T2-weighted MR.
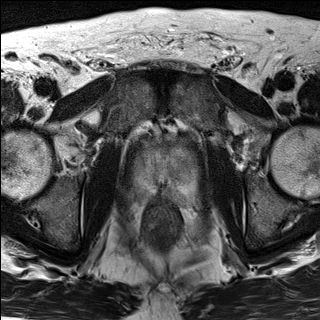
ADC MR.
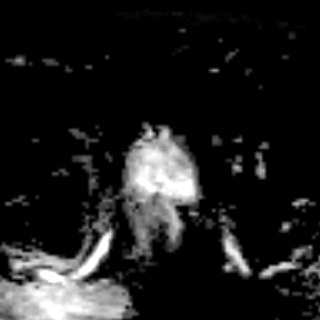
Prostate
prostate_transition_zone:
  - 137:138:197:184
prostate_peripheral_zone:
  - 126:151:205:201